CT slice. Slice 37/151. Abdomen. 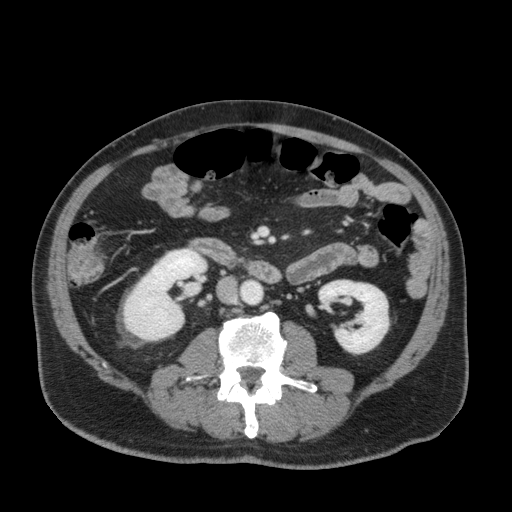
Kidney = {"x1": 124, "y1": 249, "x2": 206, "y2": 339}, {"x1": 319, "y1": 280, "x2": 388, "y2": 352}.